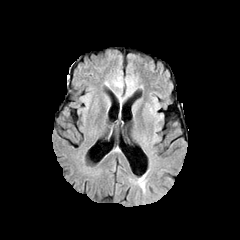
FLAIR MR.
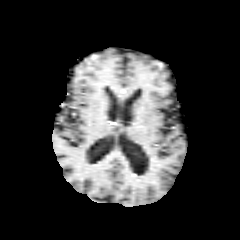
T1-weighted magnetic resonance.
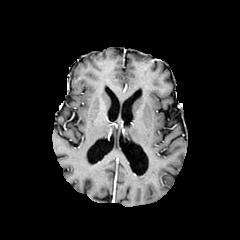
Same slice, post-contrast T1-weighted MR image.
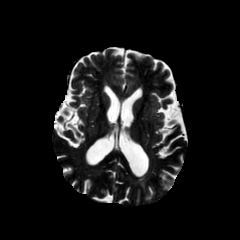
T2-weighted magnetic resonance.
Edema = l=136, t=174, r=146, b=192.